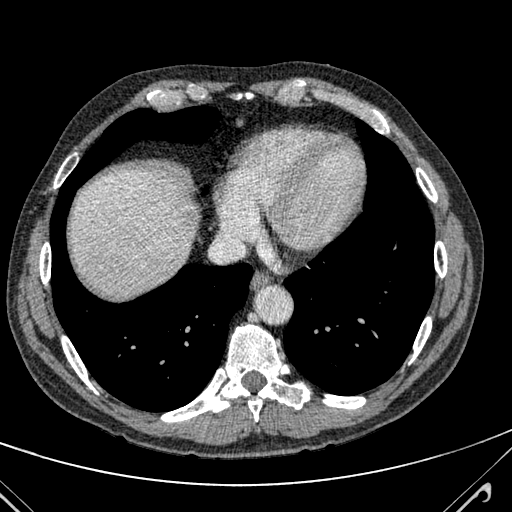
Computed tomography.

{
  "liver": [
    "[69,168,199,294]"
  ],
  "focal_liver_lesion": [
    "[178,208,195,226]"
  ]
}